Liver | CT slice 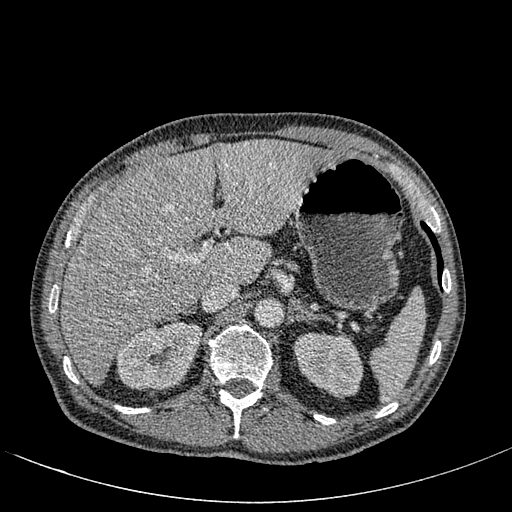

focal liver lesion: rect(214, 144, 223, 152); rect(86, 242, 100, 262); rect(152, 163, 172, 181) | liver: rect(61, 138, 342, 385) | kidney: rect(294, 333, 362, 395); rect(116, 322, 201, 389)